Image size 512x512 | CT
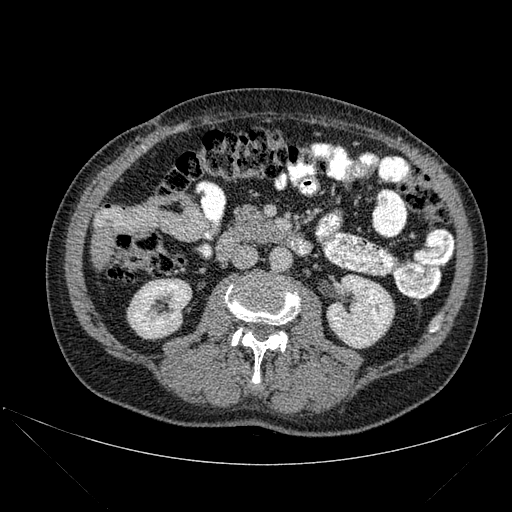

Bone at x1=231 y1=328 x2=289 y2=387, x1=225 y1=281 x2=299 y2=324.
Liver at x1=90 y1=224 x2=116 y2=268.
Kidney at x1=128 y1=279 x2=191 y2=338, x1=327 y1=275 x2=394 y2=347.